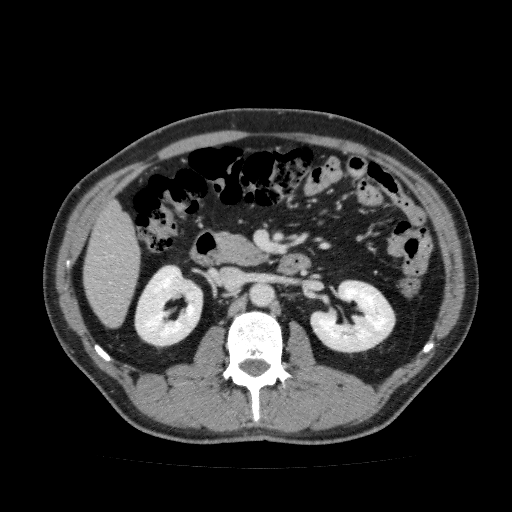

CT scan slice
2 kidney regions appear at 135:266:202:345, 311:281:394:351. The liver lies within 82:199:140:328.